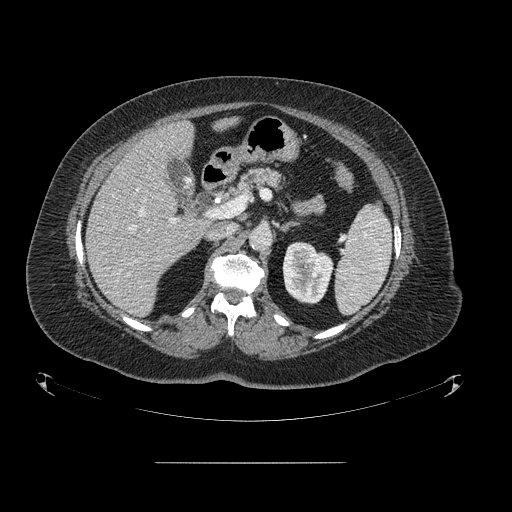

Abdomen. Computed tomography.

Pancreas = {"x1": 239, "y1": 168, "x2": 282, "y2": 191}.